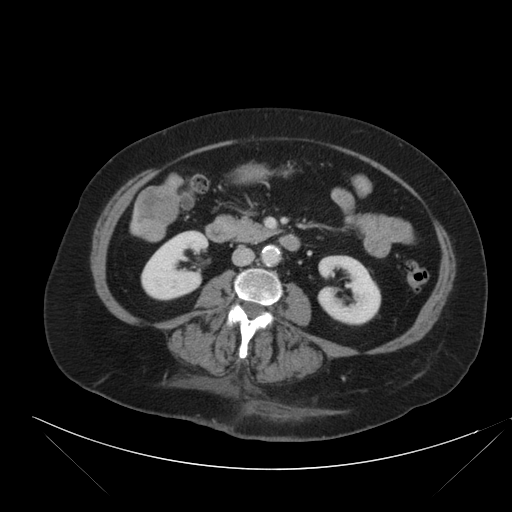
Liver. CT image. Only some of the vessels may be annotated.
Liver tumor = x1=136 y1=186 x2=178 y2=241.